FLAIR MR image.
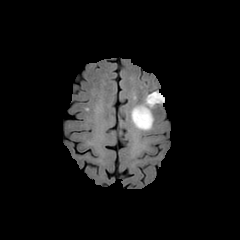
T1-weighted MRI.
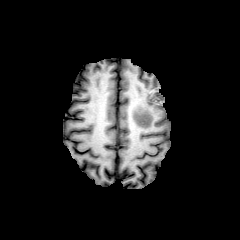
Post-contrast T1-weighted magnetic resonance.
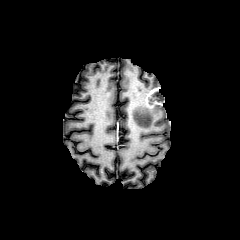
T2-weighted MR image.
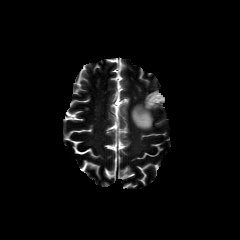
The edema is at <bbox>131, 99, 158, 130</bbox>. The non-enhancing tumor core is located at <bbox>151, 90, 164, 101</bbox>. The enhancing tumor lies within <bbox>145, 88, 164, 107</bbox>.